Abdomen | CT scan slice

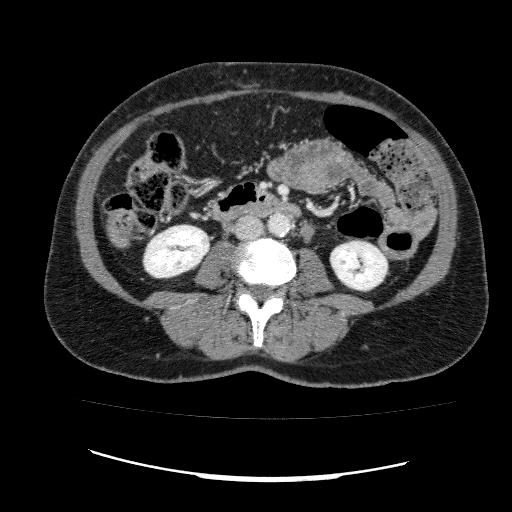
2 kidney regions are bounded by [331,241,387,289], [144,225,208,277].